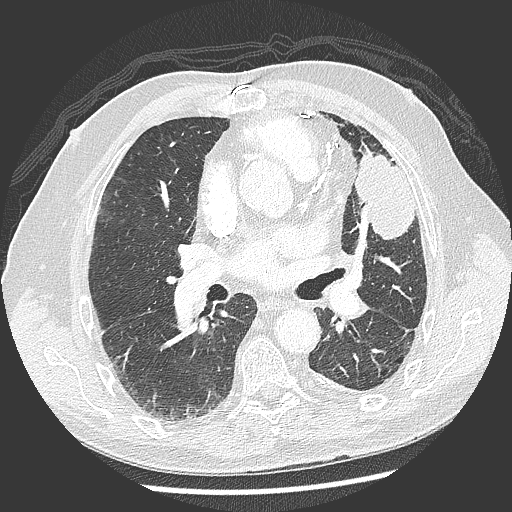

CT slice

Segmented structures:
• lung tumor: box=[355, 151, 416, 239]